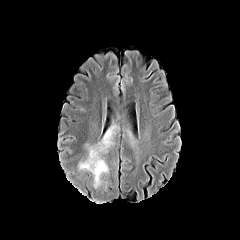
FLAIR MR.
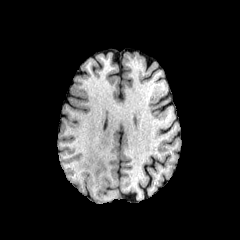
T1-weighted magnetic resonance.
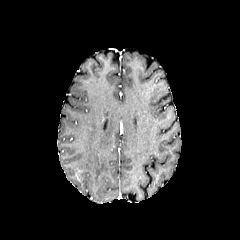
Post-contrast T1-weighted magnetic resonance.
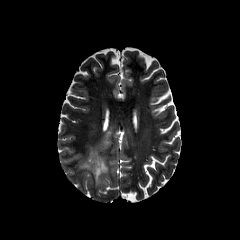
Same slice, T2-weighted MR.
240x240 | Head
<segmentation>
  <edema>79:146:106:186, 103:130:111:147</edema>
</segmentation>